FLAIR magnetic resonance.
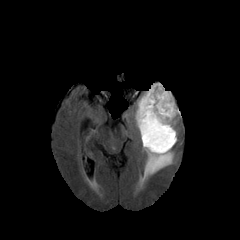
T1-weighted MR.
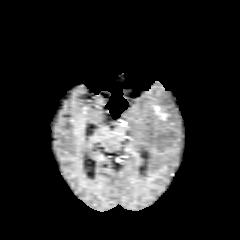
Post-contrast T1-weighted magnetic resonance.
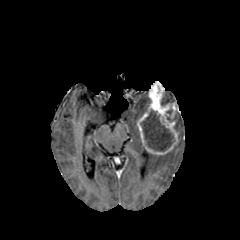
T2-weighted MRI.
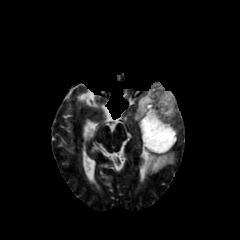
2 edema regions appear at 139, 150, 175, 184; 134, 91, 148, 121. The enhancing tumor is bounded by 136, 82, 181, 155. 3 non-enhancing tumor core regions are located at 141, 110, 174, 151; 140, 96, 150, 115; 162, 94, 172, 104.